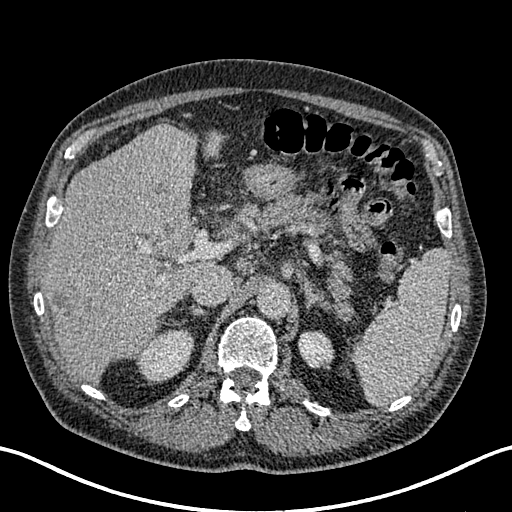

Computed tomography
Findings:
* kidney: x1=299 y1=332 x2=332 y2=366, x1=139 y1=331 x2=192 y2=380
* liver lesion: x1=157 y1=226 x2=186 y2=253, x1=153 y1=179 x2=170 y2=195, x1=51 y1=286 x2=93 y2=324
* liver: x1=44 y1=124 x2=216 y2=381, x1=205 y1=134 x2=220 y2=157